FLAIR MRI.
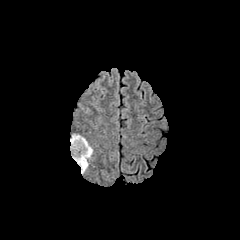
T1-weighted MR.
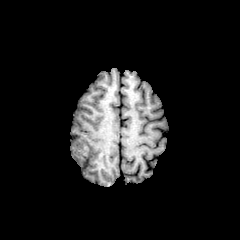
Post-contrast T1-weighted MRI.
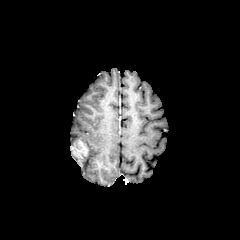
T2-weighted magnetic resonance.
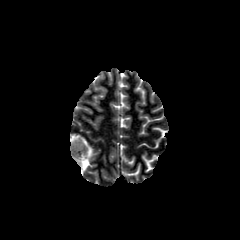
Brain, 240x240 px
edema: rect(70, 133, 94, 173) | non-enhancing tumor core: rect(72, 147, 84, 164)